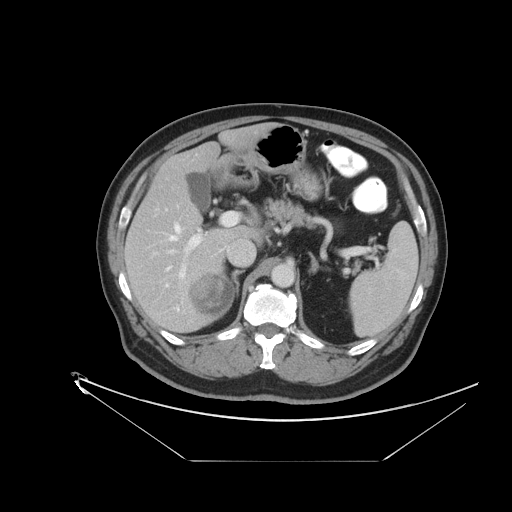
CT slice; Liver

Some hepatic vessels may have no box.
The liver tumor is bounded by (left=189, top=275, right=233, bottom=314). 9 hepatic vessel regions appear at (left=153, top=252, right=157, bottom=253), (left=176, top=306, right=179, bottom=310), (left=166, top=284, right=168, bottom=286), (left=221, top=211, right=239, bottom=226), (left=167, top=250, right=175, bottom=253), (left=184, top=229, right=202, bottom=252), (left=169, top=223, right=181, bottom=240), (left=166, top=266, right=171, bottom=270), (left=179, top=265, right=185, bottom=277).